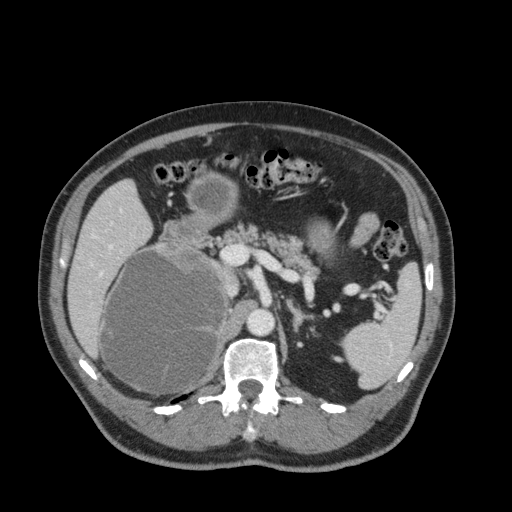 Abdomen | CT scan slice
* liver: box=[69, 181, 150, 355]